Slice index 160 | CT slice | Abdomen

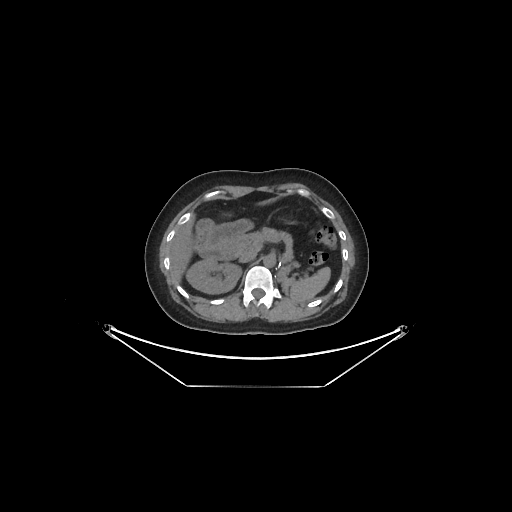 kidney:
  - region(187, 256, 241, 293)
liver:
  - region(165, 215, 193, 282)